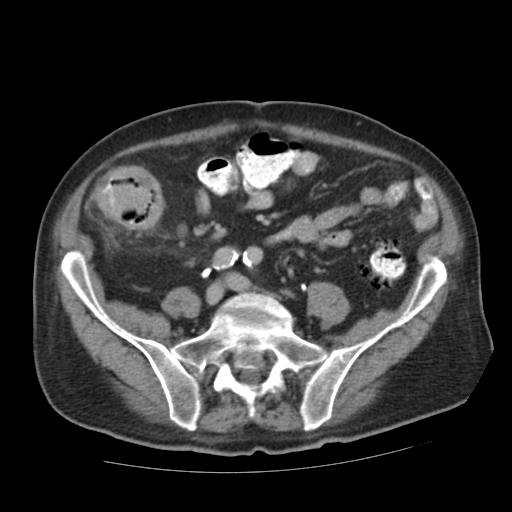
CT
The colon tumor appears at <bbox>93, 167, 161, 229</bbox>.